FLAIR MRI.
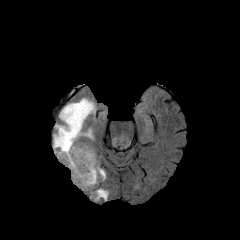
T1-weighted MR.
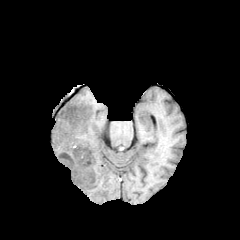
Post-contrast T1-weighted MR.
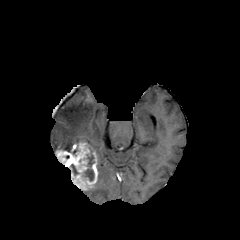
T2-weighted MRI.
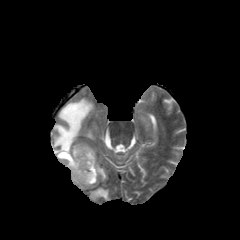
Edema — [90, 165, 109, 200], [53, 97, 95, 150].
Enhancing tumor — [55, 143, 98, 190].
Non-enhancing tumor core — [85, 169, 93, 180].